Field of view 38x48 mm | Magnetic resonance | Image size 38x48 | Slice index 30

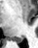 Posterior hippocampus = left=13, top=37, right=23, bottom=42.